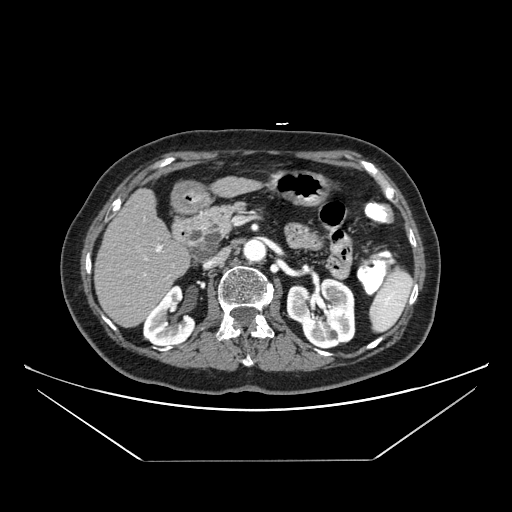 CT
The pancreas is bounded by [182, 201, 250, 255]. The pancreatic tumor lies within [189, 229, 222, 262].